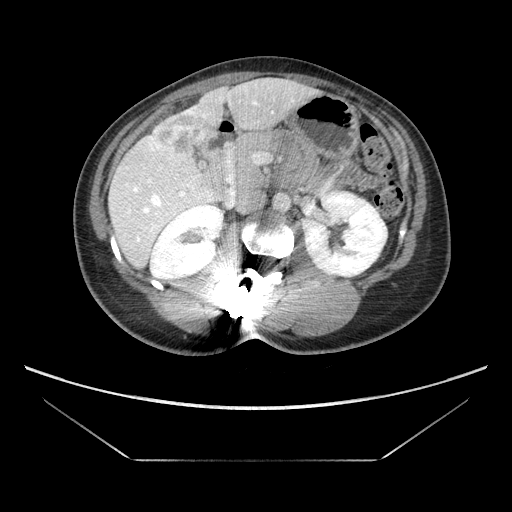

CT. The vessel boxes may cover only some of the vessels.
{"liver_tumor": ["(left=147, top=102, right=214, bottom=160)"]}